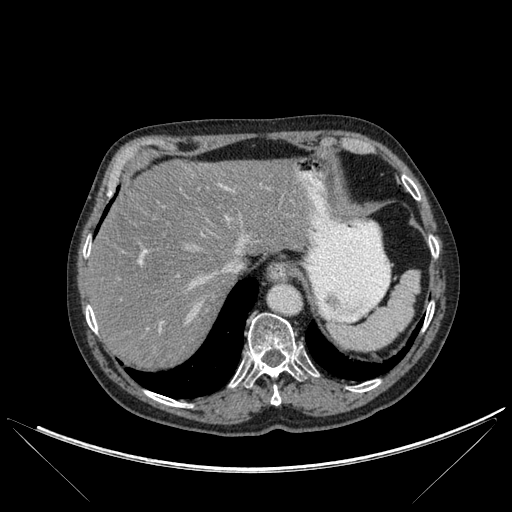
CT
Annotated regions:
* liver: 86 160 309 369
* lung: 126 278 258 398, 305 321 421 380
* bone: 423 302 434 330, 402 175 420 199, 271 385 280 405, 229 313 318 387, 429 235 438 257, 83 239 90 256, 86 305 97 332, 348 379 380 392, 144 391 188 407